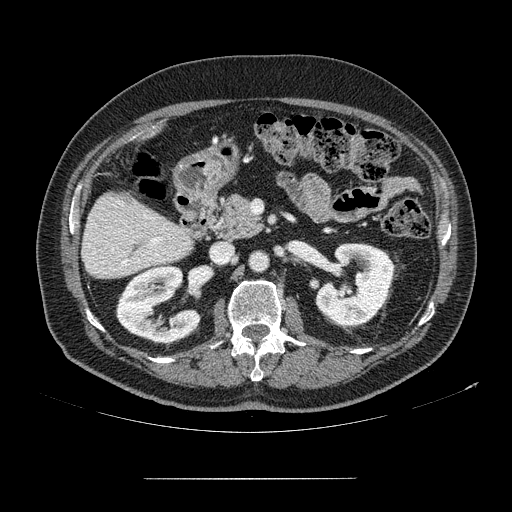

Computed tomography, Image size 512x512
The pancreas appears at l=213, t=193, r=263, b=241.